Slice 63 of 155. Brain. 240x240.
FLAIR MRI.
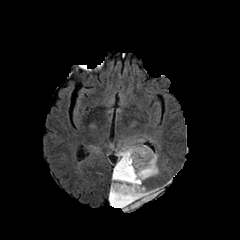
T1-weighted MRI.
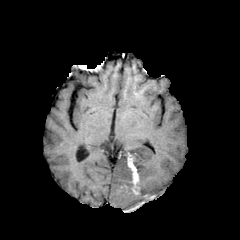
Post-contrast T1-weighted magnetic resonance.
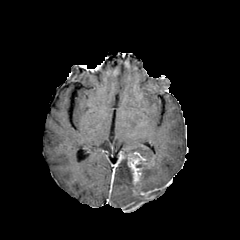
T2-weighted MRI.
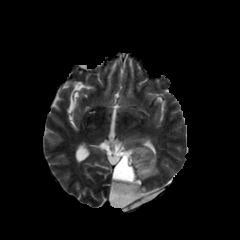
Edema = (114,178,131,191), (108,191,124,211), (114,141,162,200).
Enhancing tumor = (112,151,123,181), (128,158,141,183).
Non-enhancing tumor core = (110,148,151,209).